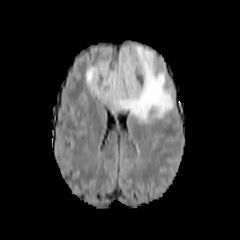
FLAIR MR image.
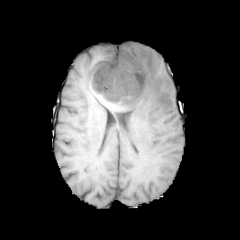
T1-weighted MR.
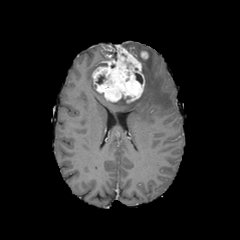
Post-contrast T1-weighted magnetic resonance of the same slice.
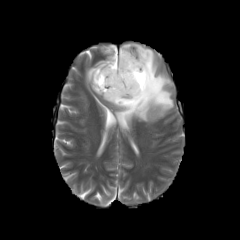
T2-weighted MRI.
Head
Enhancing tumor: x1=92, y1=46, x2=144, y2=103.
Non-enhancing tumor core: x1=134, y1=73, x2=142, y2=83; x1=96, y1=74, x2=106, y2=84; x1=106, y1=51, x2=116, y2=60.
Edema: x1=109, y1=44, x2=173, y2=122; x1=86, y1=65, x2=96, y2=90.